CT, Image size 512x512, Slice index 31 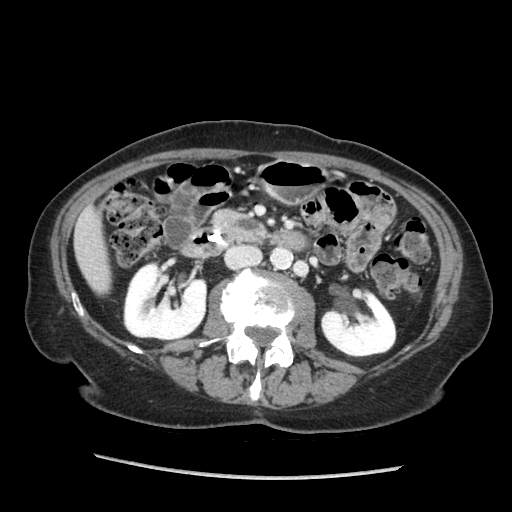 The pancreas is located at box=[213, 210, 260, 232].